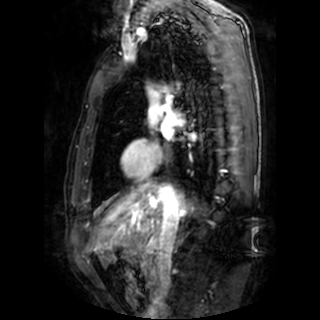

MR image
The left atrium lies within [164,130,171,138].